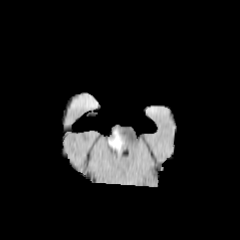
FLAIR MR image.
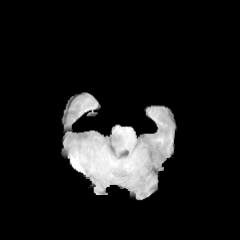
T1-weighted MR image.
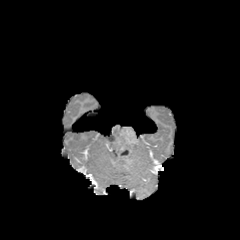
Post-contrast T1-weighted MR image.
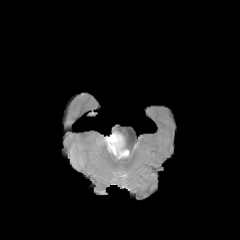
T2-weighted MR of the same slice.
240x240 px.
edema: 112:127:126:144 | non-enhancing tumor core: 107:135:124:152